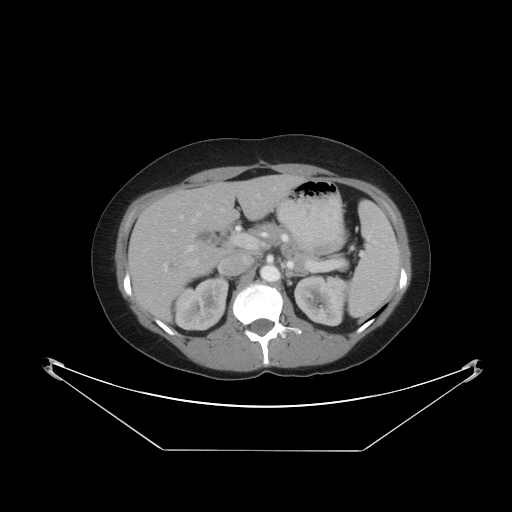 Computed tomography; Abdomen
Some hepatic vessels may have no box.
liver_tumor:
  - [166, 262, 180, 273]
hepatic_vessel:
  - [173, 229, 175, 230]
  - [162, 262, 167, 272]
  - [180, 215, 182, 218]
  - [256, 194, 259, 197]
  - [189, 259, 197, 264]
  - [273, 188, 274, 190]
  - [196, 213, 199, 217]
  - [207, 206, 209, 208]
  - [192, 219, 196, 222]
  - [186, 245, 196, 251]
  - [252, 202, 253, 204]
  - [220, 208, 223, 211]